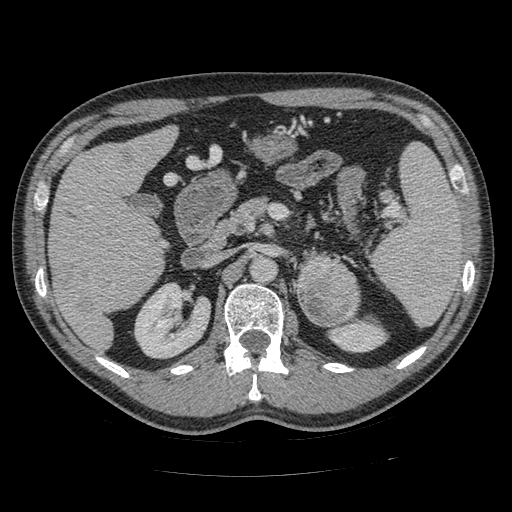 CT
Pancreas: bounding box x1=230, y1=199, x2=265, y2=232; x1=298, y1=257, x2=314, y2=296.
Pancreatic tumor: bounding box x1=299, y1=256, x2=358, y2=325.